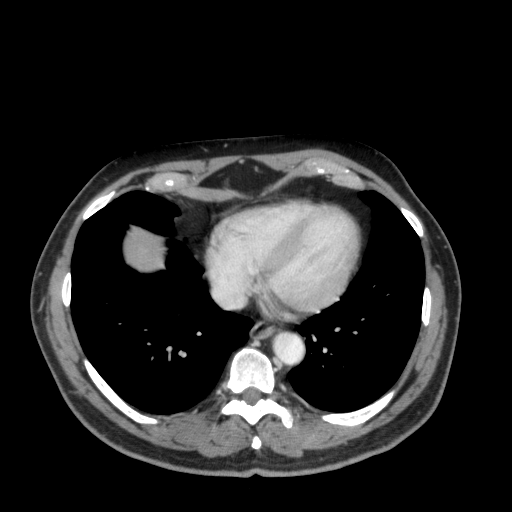

CT image. 512x512. Segmented structures:
* liver: [137,244,150,258]